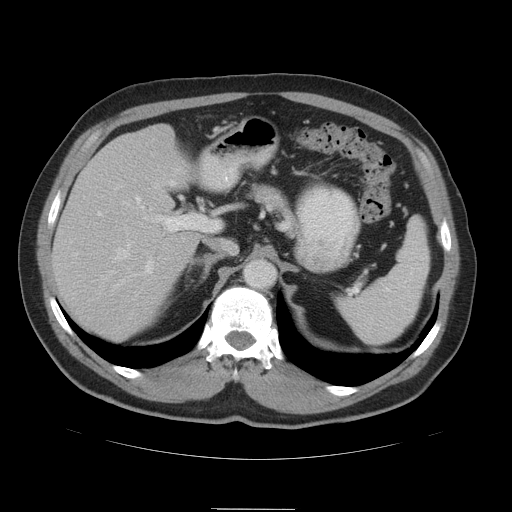
CT image; Image size 512x512
Findings:
* pancreas: x1=251, y1=184, x2=288, y2=212